MRI slice. Slice index 40. 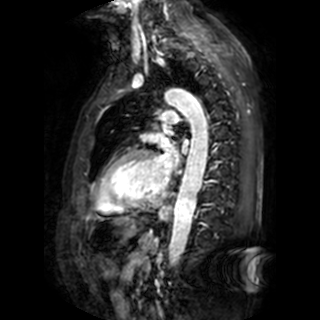
left atrium: 158,138,178,175